Field of view 393x393 mm | CT image | Slice index 56
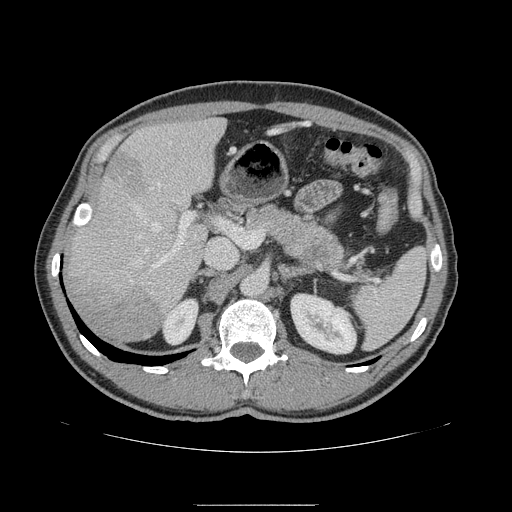 The pancreatic tumor is bounded by (left=304, top=241, right=331, bottom=264). The pancreas lies within (left=245, top=204, right=347, bottom=273).